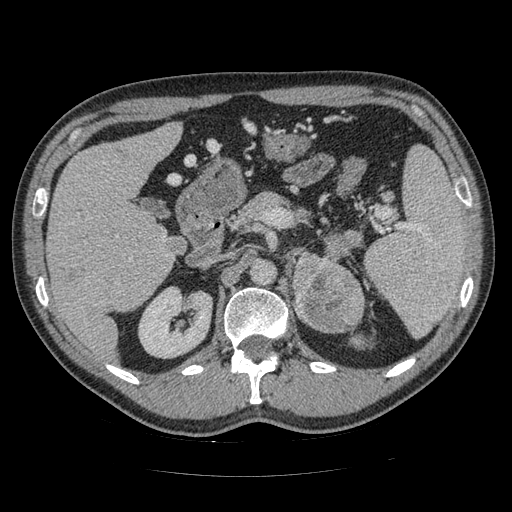 CT slice; Abdomen
- pancreatic tumor: (x1=294, y1=254, x2=362, y2=330)
- pancreas: (x1=241, y1=192, x2=304, y2=219), (x1=305, y1=232, x2=357, y2=273)